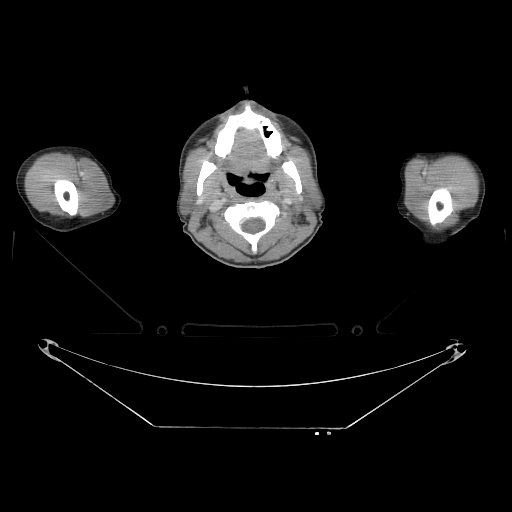

Computed tomography
bone:
  - bbox(55, 179, 78, 214)
  - bbox(428, 188, 451, 224)
  - bbox(224, 201, 279, 252)
  - bbox(197, 158, 216, 195)
  - bbox(215, 108, 283, 160)
  - bbox(282, 159, 301, 193)